FLAIR MR image.
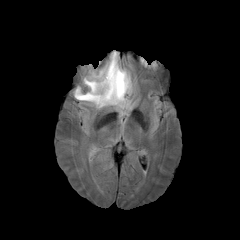
T1-weighted magnetic resonance.
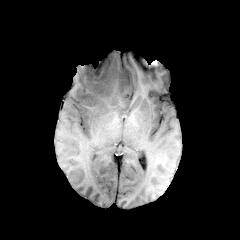
Post-contrast T1-weighted MR.
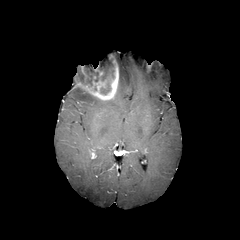
T2-weighted MRI.
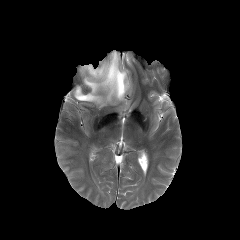
Head; Image size 240x240
Enhancing tumor: bounding box box(78, 65, 118, 100).
Edema: bounding box box(73, 50, 135, 117).
Non-enhancing tumor core: bounding box box(76, 54, 119, 94).